Pelvis | CT
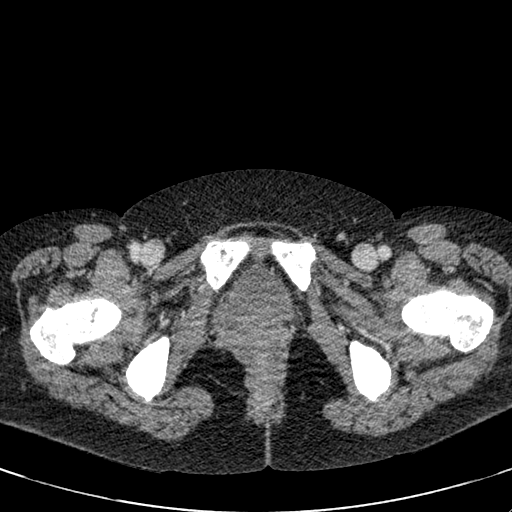
The urinary bladder lies within (x1=210, y1=264, x2=307, y2=334).